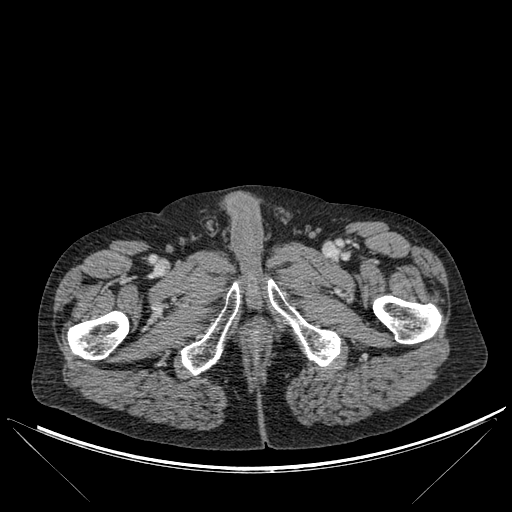 CT image. <segmentation>
  <bone>[x1=181, y1=283, x2=239, y2=374], [x1=267, y1=279, x2=340, y2=366], [x1=373, y1=296, x2=441, y2=343], [x1=67, y1=311, x2=128, y2=359]</bone>
</segmentation>